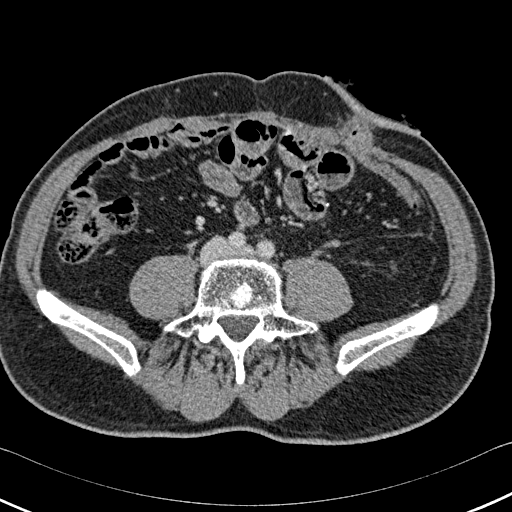

512x512; CT
3 bone regions appear at l=37, t=290, r=139, b=375; l=337, t=306, r=437, b=374; l=163, t=258, r=319, b=384.